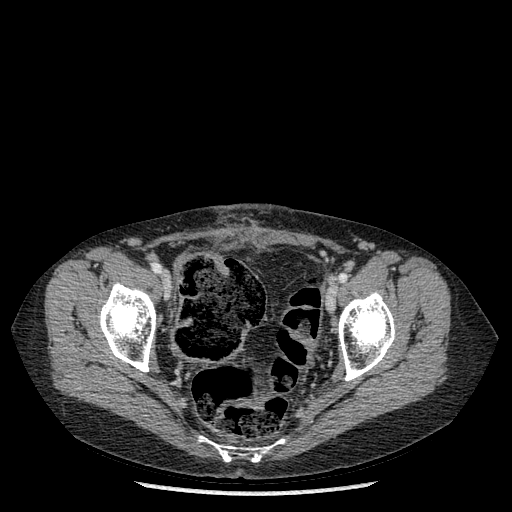

Image size 512x512 | CT
{
  "bone": [
    "bbox(338, 291, 395, 381)",
    "bbox(198, 436, 284, 462)",
    "bbox(98, 282, 155, 372)"
  ]
}